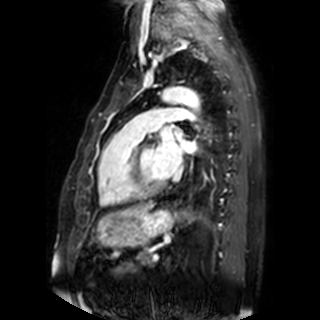

MRI, Heart
Left atrium: bounding box x1=182, y1=141, x2=194, y2=151; x1=155, y1=136, x2=181, y2=176; x1=174, y1=127, x2=182, y2=137.